512x512 | Abdomen | CT image

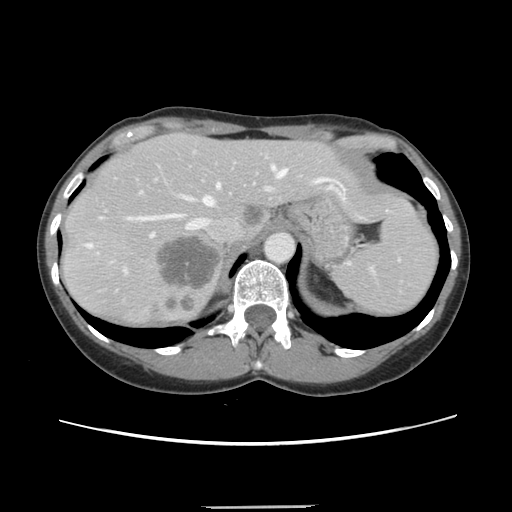

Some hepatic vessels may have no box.
Annotated regions:
* hepatic vessel: bbox(165, 215, 181, 216); bbox(126, 217, 131, 219); bbox(271, 165, 286, 176); bbox(123, 269, 126, 273); bbox(183, 196, 191, 199); bbox(150, 232, 153, 236); bbox(216, 183, 219, 187); bbox(137, 217, 159, 219); bbox(100, 217, 102, 218); bbox(266, 187, 271, 190); bbox(87, 244, 92, 247); bbox(201, 196, 213, 205); bbox(314, 179, 324, 181); bbox(186, 219, 207, 228)
* liver tumor: bbox(242, 205, 264, 225); bbox(158, 236, 221, 289)